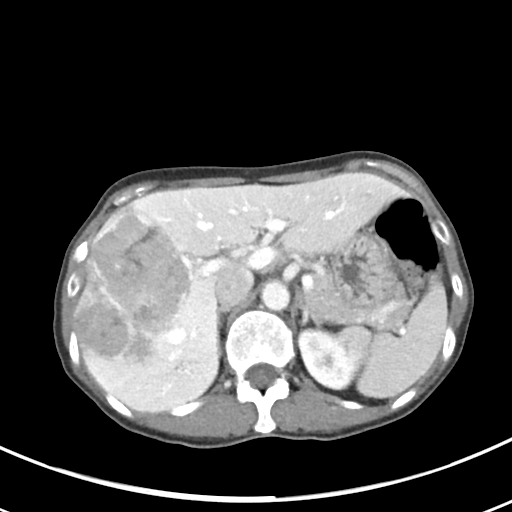

Computed tomography
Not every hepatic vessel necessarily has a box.
Annotated regions:
- liver tumor: (x1=75, y1=202, x2=193, y2=370)
- hepatic vessel: (x1=204, y1=262, x2=218, y2=274), (x1=249, y1=249, x2=268, y2=263), (x1=169, y1=331, x2=182, y2=340), (x1=270, y1=223, x2=281, y2=229)